Computed tomography | Image size 512x512
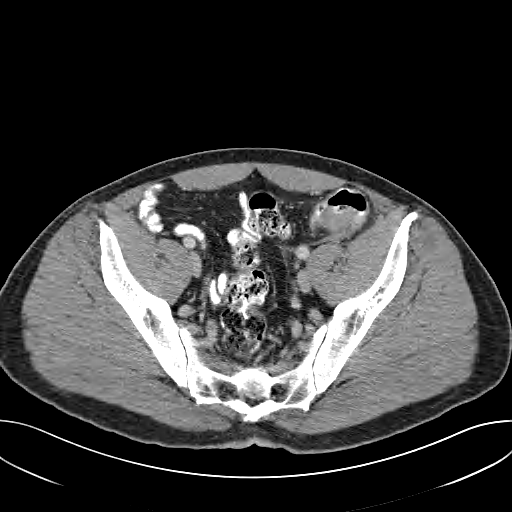
The colon tumor is located at 317:206:365:238.